Abdomen, CT image 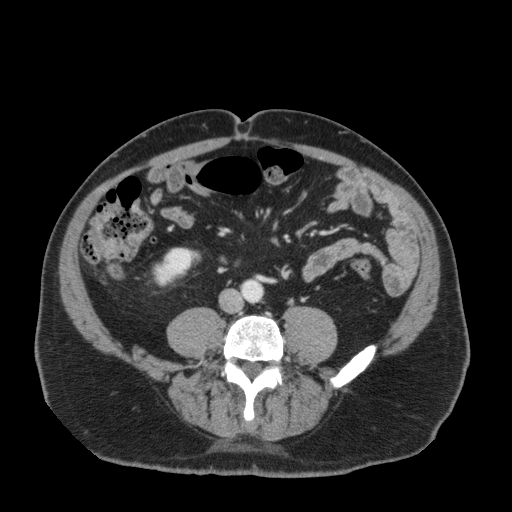 Kidney at x1=157, y1=249, x2=192, y2=282.